Field of view 35x48 mm, MR image 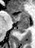
The anterior hippocampus is at <bbox>13, 10, 29, 22</bbox>. The posterior hippocampus is located at <bbox>15, 23, 29, 32</bbox>.